FLAIR MR image.
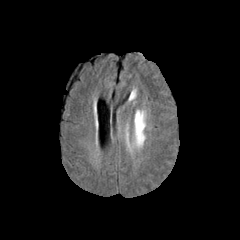
T1-weighted MR.
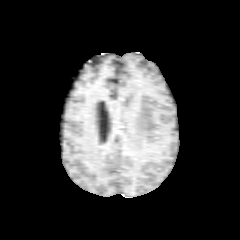
Post-contrast T1-weighted MRI.
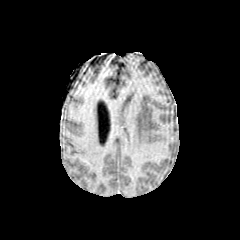
T2-weighted MR.
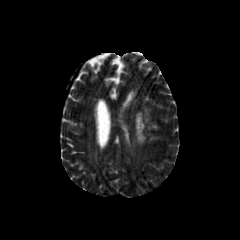
Brain.
The edema is at {"x1": 135, "y1": 110, "x2": 145, "y2": 145}.